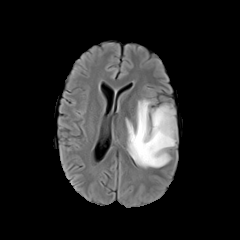
FLAIR MR image.
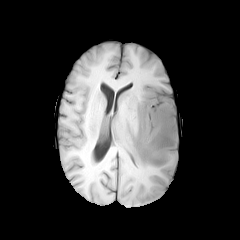
Same slice, T1-weighted magnetic resonance.
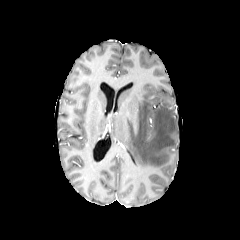
Post-contrast T1-weighted magnetic resonance.
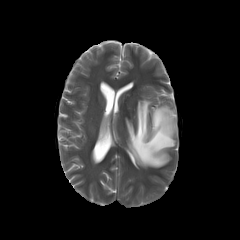
T2-weighted MRI.
Edema — x1=125 y1=95 x2=178 y2=168.